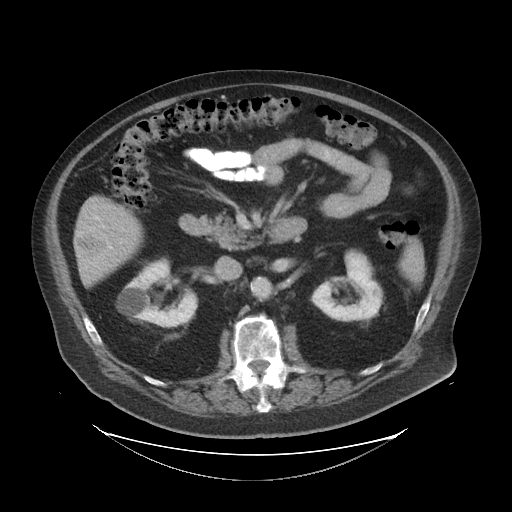 Computed tomography, 512x512, Liver
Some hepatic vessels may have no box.
Annotated regions:
• liver tumor: [78, 234, 105, 255]